Slice 114 of 144; Abdomen; CT; Image width 395 mm 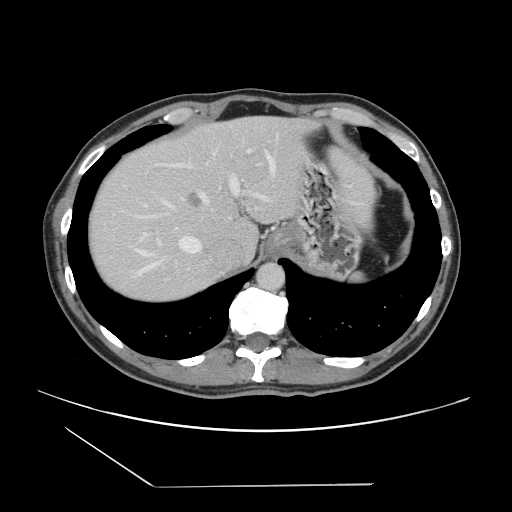

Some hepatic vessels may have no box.
The liver tumor is at x1=187 y1=193 x2=202 y2=212. The most prominent 15 hepatic vessel regions (of 21) are located at x1=163 y1=201 x2=170 y2=206, x1=153 y1=165 x2=163 y2=165, x1=140 y1=216 x2=153 y2=218, x1=265 y1=150 x2=274 y2=172, x1=200 y1=192 x2=207 y2=202, x1=237 y1=179 x2=238 y2=185, x1=168 y1=166 x2=177 y2=166, x1=264 y1=198 x2=267 y2=200, x1=131 y1=245 x2=135 y2=249, x1=189 y1=161 x2=191 y2=164, x1=212 y1=150 x2=216 y2=155, x1=233 y1=193 x2=237 y2=195, x1=230 y1=174 x2=236 y2=187, x1=276 y1=134 x2=277 y2=139, x1=133 y1=272 x2=138 y2=276.